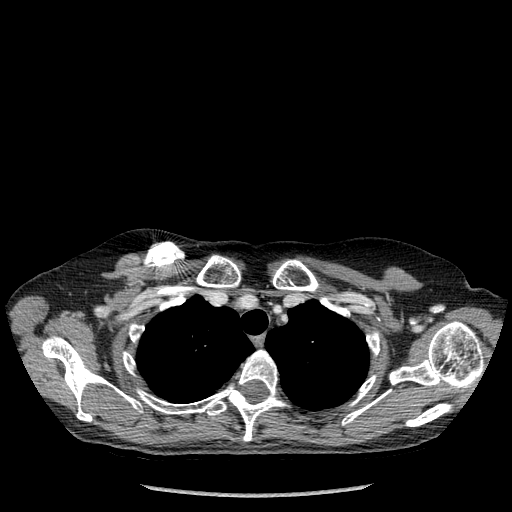 Chest | Computed tomography
lung:
  - <box>265,300,369,410</box>
  - <box>136,295,267,403</box>
bone:
  - <box>273,260,318,291</box>
  - <box>389,321,484,389</box>
  - <box>156,286,187,310</box>
  - <box>366,331,379,355</box>
  - <box>122,351,135,375</box>
  - <box>129,323,144,342</box>
  - <box>406,403,451,426</box>
  - <box>342,389,391,425</box>
  - <box>350,375,376,405</box>
  - <box>196,255,240,288</box>
  - <box>136,350,286,441</box>
  - <box>42,335,142,421</box>
  - <box>320,296,349,316</box>